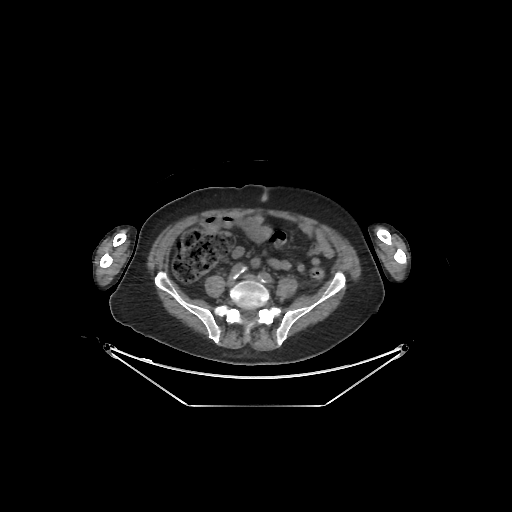
CT
7 bone regions are bounded by (394, 248, 406, 263), (100, 253, 112, 267), (276, 272, 345, 345), (113, 232, 126, 246), (155, 272, 220, 342), (215, 279, 280, 336), (377, 228, 391, 244).